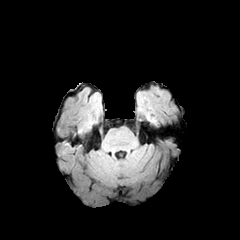
FLAIR MR.
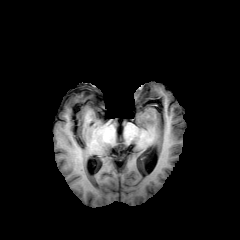
T1-weighted magnetic resonance.
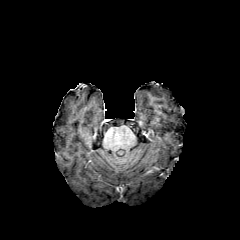
Same slice, post-contrast T1-weighted MR image.
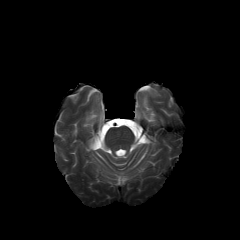
T2-weighted magnetic resonance.
Head.
Annotated regions:
- edema: l=144, t=111, r=155, b=122